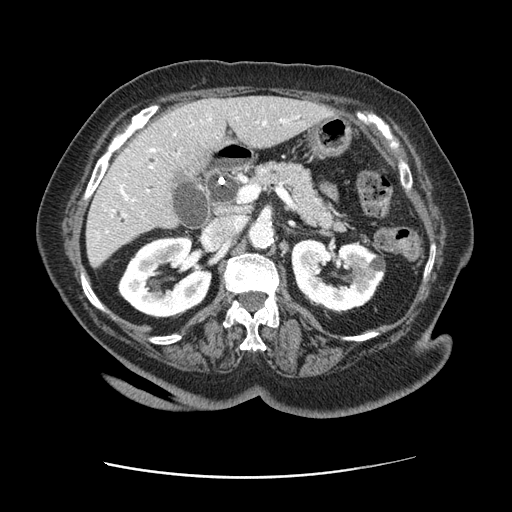 CT image
{"pancreas": ["<box>253,160,351,234</box>"]}